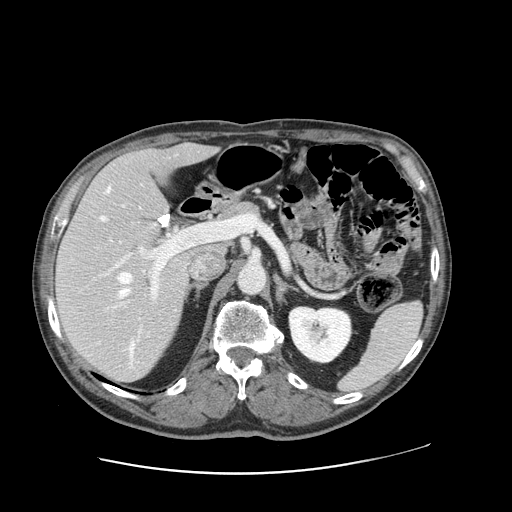 CT slice.
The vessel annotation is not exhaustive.
hepatic vessel: (x1=130, y1=341, x2=134, y2=362), (x1=119, y1=289, x2=129, y2=296), (x1=118, y1=272, x2=131, y2=283), (x1=107, y1=188, x2=109, y2=192), (x1=101, y1=216, x2=105, y2=220), (x1=139, y1=247, x2=143, y2=252), (x1=151, y1=280, x2=157, y2=296)